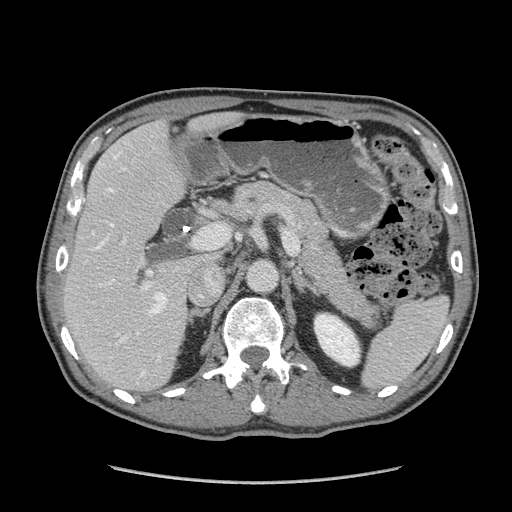

CT slice, 512x512 px, Abdomen

Pancreas — [x1=208, y1=180, x2=385, y2=330].